Image size 512x512, CT scan slice, Abdomen 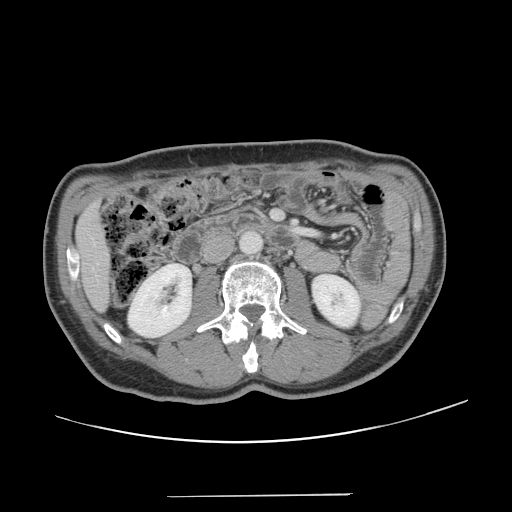

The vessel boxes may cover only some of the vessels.
The hepatic vessel is at (x1=93, y1=244, x2=94, y2=245).